Magnetic resonance, Slice 10/42 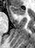
The anterior hippocampus is at (9, 5, 26, 16).